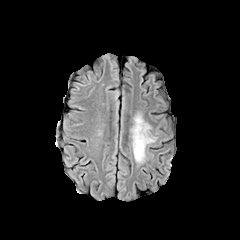
FLAIR MR.
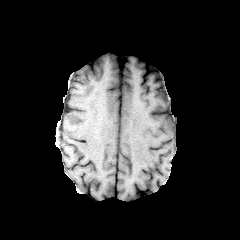
T1-weighted MRI.
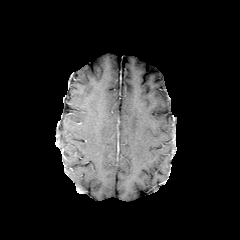
Same slice, post-contrast T1-weighted magnetic resonance.
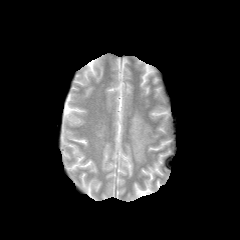
Same slice, T2-weighted MR image.
Head. Image size 240x240.
Edema: (131,115,155,163).